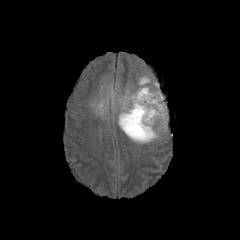
FLAIR MRI.
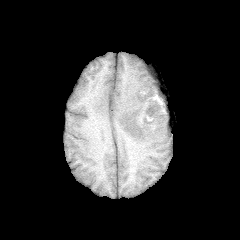
T1-weighted MRI.
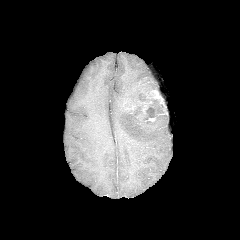
Post-contrast T1-weighted MR image.
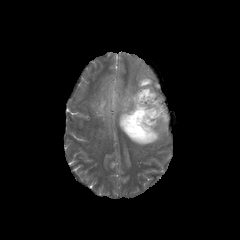
T2-weighted magnetic resonance of the same slice.
Head
enhancing_tumor:
  - rect(149, 90, 161, 102)
edema:
  - rect(93, 76, 167, 144)
  - rect(144, 77, 160, 94)
non-enhancing_tumor_core:
  - rect(121, 95, 131, 110)
  - rect(128, 77, 166, 135)